FLAIR magnetic resonance.
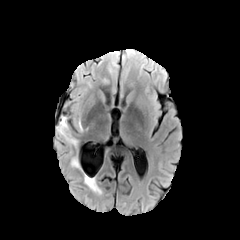
T1-weighted MR.
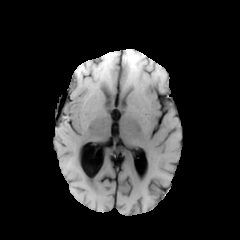
Post-contrast T1-weighted magnetic resonance.
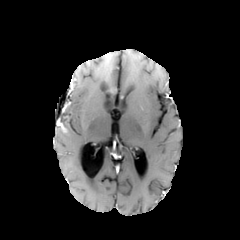
T2-weighted MRI.
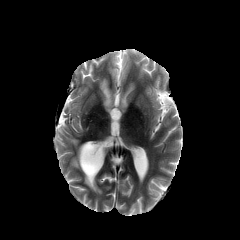
240x240 px. Brain.
Findings:
- edema: 56,116,77,144; 71,159,79,167; 84,175,100,192